Slice 94/155
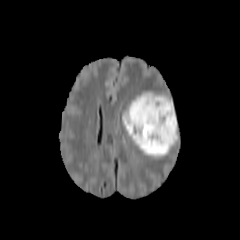
FLAIR MR image.
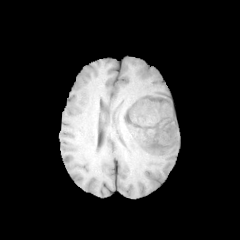
Same slice, T1-weighted MRI.
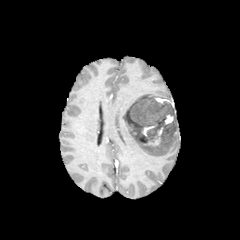
Post-contrast T1-weighted MR image.
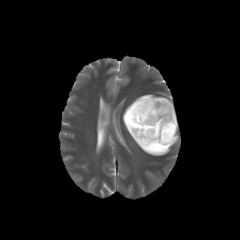
T2-weighted magnetic resonance.
The non-enhancing tumor core is located at x1=126 y1=97 x2=178 y2=145. The edema appears at x1=123 y1=92 x2=178 y2=156. 4 enhancing tumor regions appear at x1=165 y1=114 x2=175 y2=124, x1=148 y1=127 x2=163 y2=145, x1=154 y1=97 x2=173 y2=107, x1=141 y1=124 x2=157 y2=138.